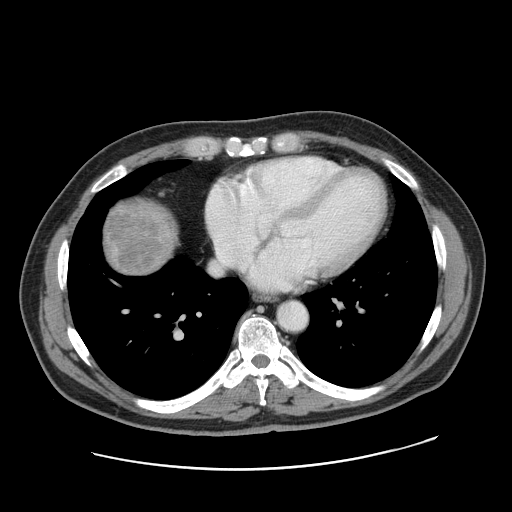

CT slice
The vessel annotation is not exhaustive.
Liver tumor — region(106, 203, 163, 273).